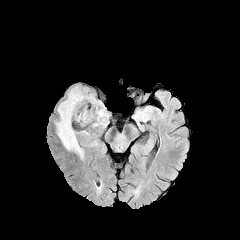
FLAIR MR.
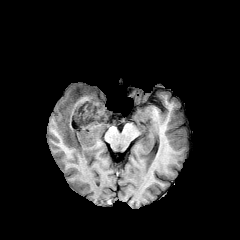
T1-weighted MR.
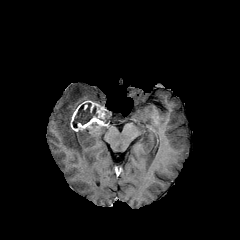
Same slice, post-contrast T1-weighted MRI.
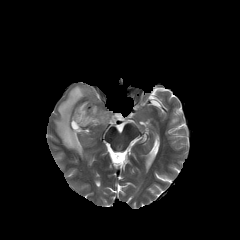
T2-weighted MRI.
Image size 240x240. Head.
- non-enhancing tumor core: (left=72, top=103, right=97, bottom=128)
- edema: (left=55, top=86, right=100, bottom=159)
- enhancing tumor: (left=70, top=101, right=109, bottom=133)